Field of view 429x429 mm | CT | Abdomen | 512x512 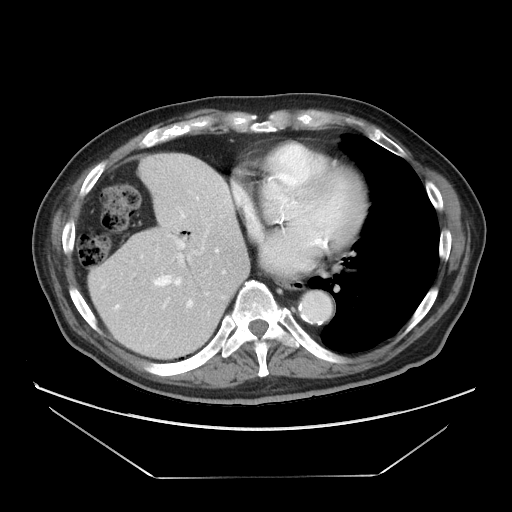

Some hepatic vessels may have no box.
<segmentation>
  <hepatic_vessel>box=[152, 274, 181, 286]; box=[176, 252, 182, 259]; box=[167, 235, 185, 250]; box=[166, 299, 167, 303]; box=[186, 299, 192, 307]</hepatic_vessel>
</segmentation>